Image size 240x240
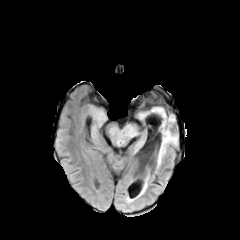
FLAIR MR image.
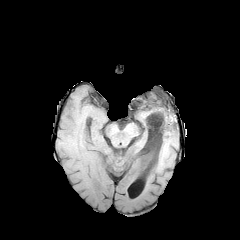
T1-weighted MRI.
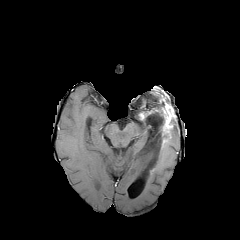
Post-contrast T1-weighted MRI.
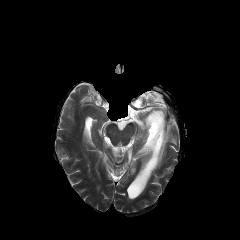
T2-weighted MR of the same slice.
edema: (154, 142, 165, 167), (166, 126, 177, 147), (142, 171, 149, 192) | non-enhancing tumor core: (151, 111, 164, 143), (162, 132, 171, 148) | enhancing tumor: (152, 107, 173, 138)